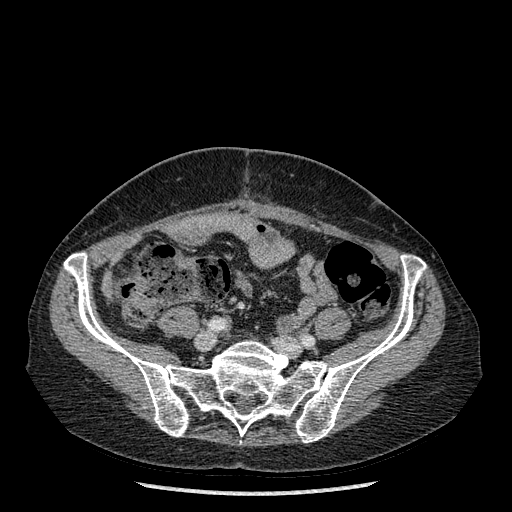
CT image.

bone:
  - [63,252,426,442]